Field of view 403 mm wide, 1.50 mm slice spacing; CT image; 512x512 px; Slice index 85
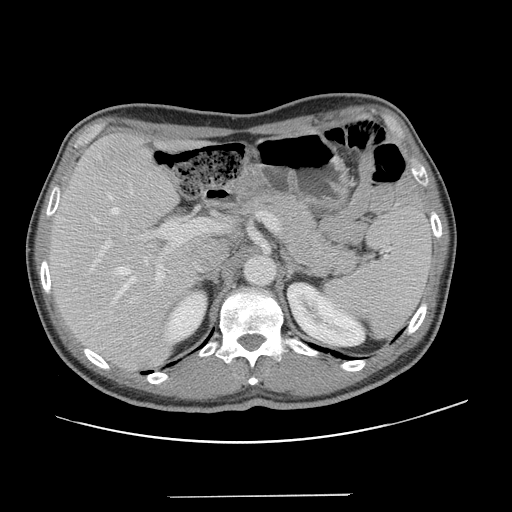

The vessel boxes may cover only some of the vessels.
11 hepatic vessel regions are located at l=108, t=194, r=112, b=198; l=144, t=257, r=147, b=264; l=129, t=186, r=132, b=193; l=129, t=298, r=135, b=302; l=116, t=267, r=130, b=274; l=155, t=268, r=167, b=283; l=133, t=344, r=135, b=345; l=112, t=276, r=135, b=303; l=111, t=208, r=118, b=213; l=99, t=240, r=111, b=255; l=93, t=217, r=98, b=221.